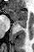
Magnetic resonance; 34x52 px
The posterior hippocampus lies within (left=15, top=22, right=26, bottom=28). The anterior hippocampus lies within (left=9, top=8, right=27, bottom=21).